CT slice, Slice 144/811, Pelvis 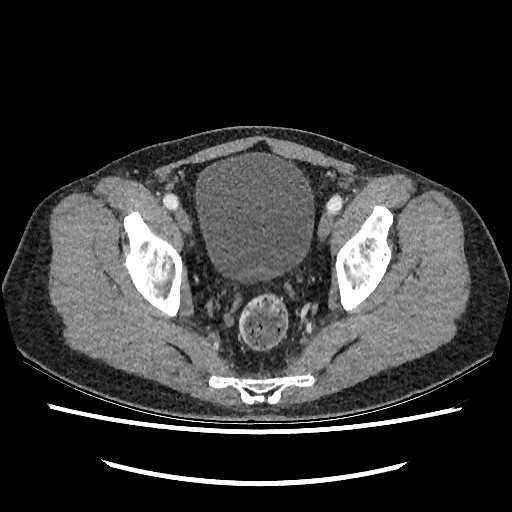
Urinary bladder: [194,152,314,283].